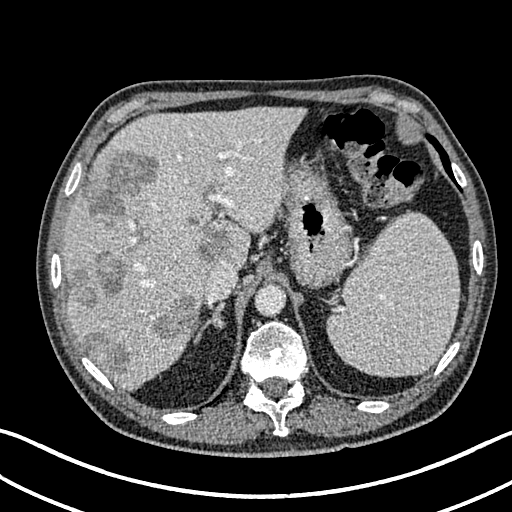 Liver. CT image. Annotated regions:
* focal liver lesion: {"x1": 88, "y1": 150, "x2": 159, "y2": 226}, {"x1": 72, "y1": 250, "x2": 128, "y2": 308}, {"x1": 84, "y1": 333, "x2": 129, "y2": 373}, {"x1": 188, "y1": 217, "x2": 231, "y2": 261}, {"x1": 153, "y1": 296, "x2": 196, "y2": 341}, {"x1": 140, "y1": 225, "x2": 147, "y2": 237}
* liver: {"x1": 64, "y1": 107, "x2": 303, "y2": 389}